Slice index 70 | Head | Image size 240x240
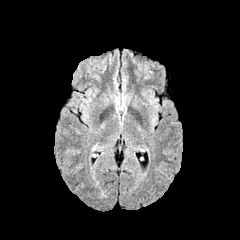
FLAIR magnetic resonance.
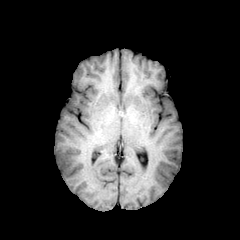
Same slice, T1-weighted MR.
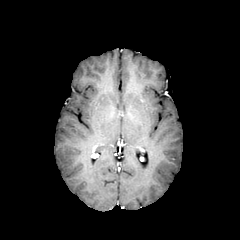
Post-contrast T1-weighted MRI of the same slice.
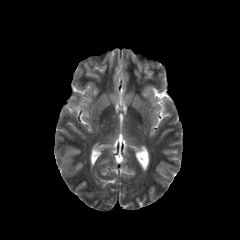
T2-weighted MRI.
* edema: x1=114 y1=94 x2=125 y2=109